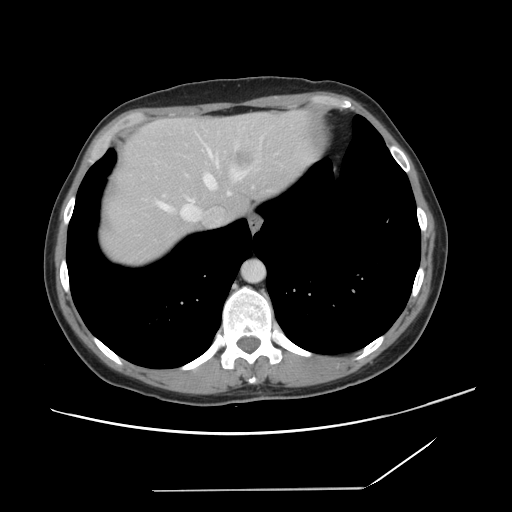

CT scan slice; Image size 512x512

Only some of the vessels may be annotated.
{"hepatic_vessel": ["box=[158, 202, 170, 209]", "box=[208, 150, 218, 165]", "box=[179, 198, 199, 220]", "box=[203, 174, 216, 189]", "box=[231, 169, 244, 179]", "box=[227, 193, 230, 194]"]}